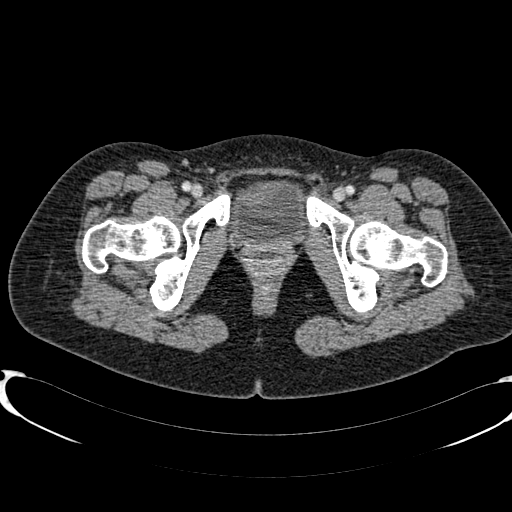
CT scan slice. Segmented structures:
- urinary bladder: (227,179,310,248)